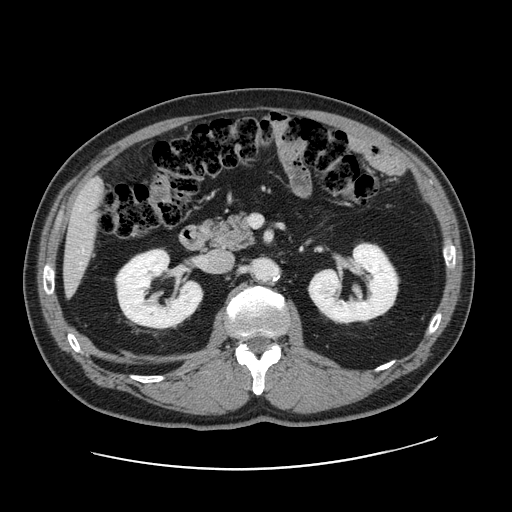
Image size 512x512; Abdomen; CT slice
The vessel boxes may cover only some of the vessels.
Segmented structures:
* hepatic vessel: x1=91 y1=215 x2=94 y2=217, x1=66 y1=287 x2=72 y2=291, x1=79 y1=262 x2=81 y2=263, x1=92 y1=178 x2=100 y2=190